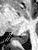
Hippocampus; MR

• posterior hippocampus: 16 32 29 43